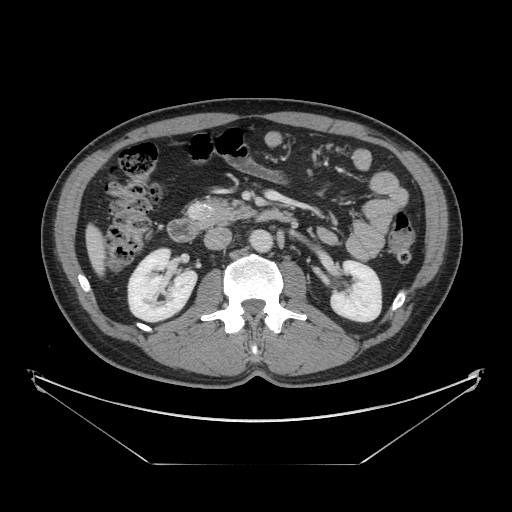 CT scan slice.
- pancreatic tumor: <bbox>187, 202, 212, 220</bbox>
- pancreas: <bbox>187, 196, 254, 228</bbox>